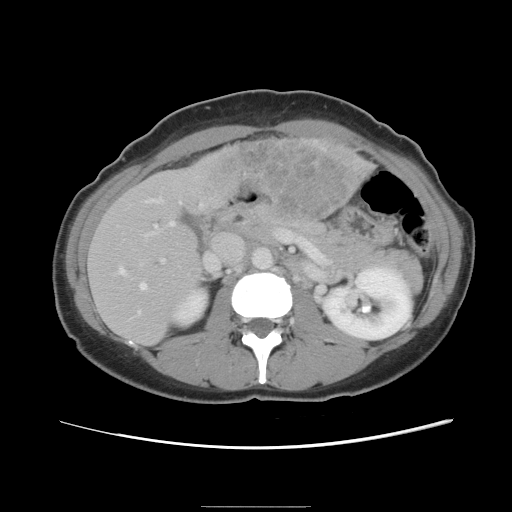 Computed tomography. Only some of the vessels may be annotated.
{"liver_tumor": [{"x1": 193, "y1": 140, "x2": 368, "y2": 220}], "hepatic_vessel": [{"x1": 139, "y1": 282, "x2": 145, "y2": 288}, {"x1": 145, "y1": 197, "x2": 161, "y2": 202}, {"x1": 199, "y1": 202, "x2": 202, "y2": 208}, {"x1": 146, "y1": 224, "x2": 160, "y2": 235}, {"x1": 168, "y1": 221, "x2": 173, "y2": 225}, {"x1": 275, "y1": 228, "x2": 327, "y2": 263}, {"x1": 160, "y1": 258, "x2": 163, "y2": 261}, {"x1": 138, "y1": 311, "x2": 139, "y2": 313}, {"x1": 211, "y1": 237, "x2": 244, "y2": 274}, {"x1": 117, "y1": 266, "x2": 124, "y2": 273}, {"x1": 179, "y1": 199, "x2": 180, "y2": 201}]}